FLAIR MR.
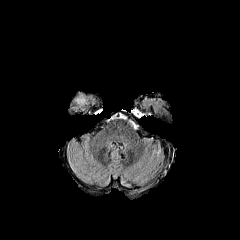
T1-weighted MR.
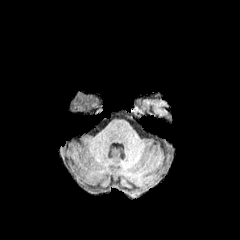
Post-contrast T1-weighted magnetic resonance.
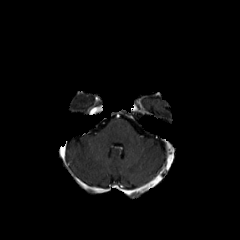
T2-weighted MR.
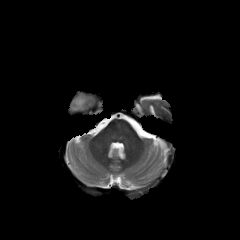
Brain
edema:
  - (72,93,94,110)